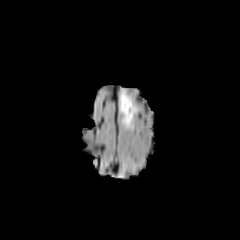
FLAIR MR image.
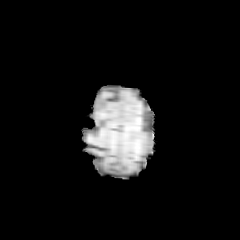
Same slice, T1-weighted MR.
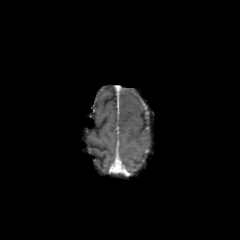
Same slice, post-contrast T1-weighted MRI.
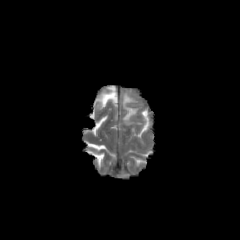
Same slice, T2-weighted MR image.
Image size 240x240; Head
{"edema": ["box(120, 92, 137, 127)"]}